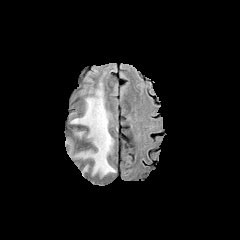
FLAIR MRI.
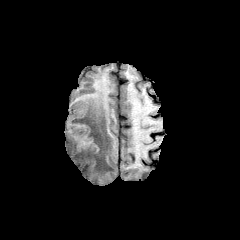
Same slice, T1-weighted MR.
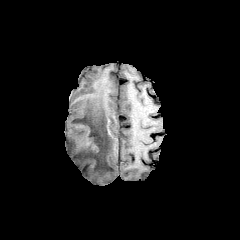
Post-contrast T1-weighted MR image.
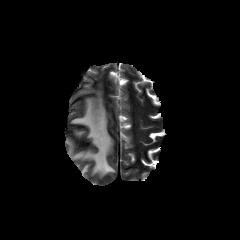
T2-weighted MRI.
Brain | Image size 240x240
edema: 70,88,115,176